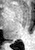

Hippocampus. MRI slice. posterior_hippocampus:
  - (x1=8, y1=41, x2=13, y2=41)